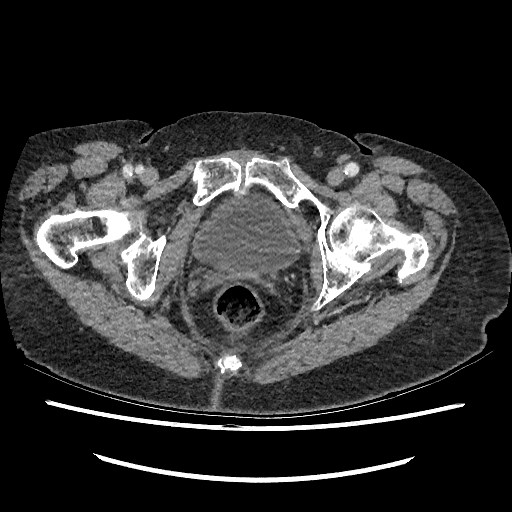
Pelvis | CT slice
urinary bladder: x1=188, y1=191, x2=303, y2=285